CT | Image size 512x512

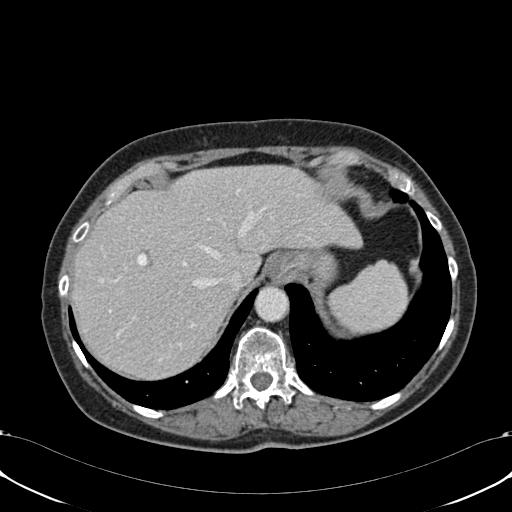
liver: 71, 165, 362, 377